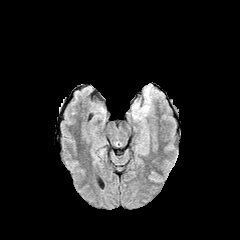
FLAIR MR image.
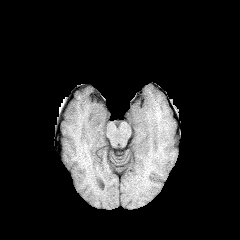
T1-weighted MRI.
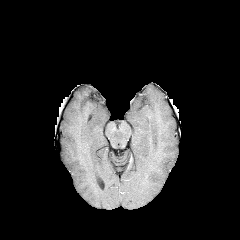
Post-contrast T1-weighted magnetic resonance of the same slice.
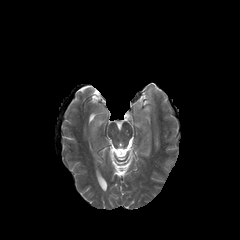
T2-weighted MR.
240x240 px | Brain
Annotated regions:
* edema: l=141, t=104, r=150, b=115